Head; Image width 240 mm
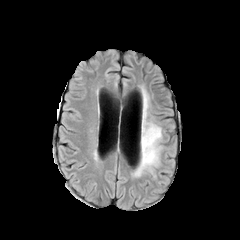
FLAIR MRI.
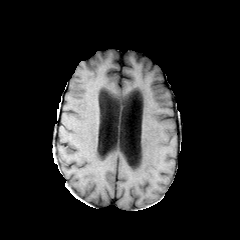
T1-weighted MRI.
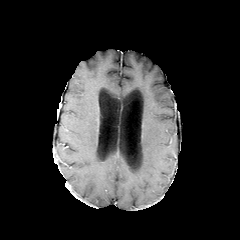
Post-contrast T1-weighted magnetic resonance.
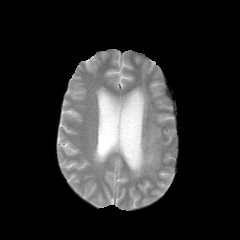
T2-weighted MRI.
edema: bbox(134, 90, 163, 176)